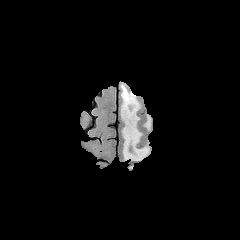
FLAIR MR image.
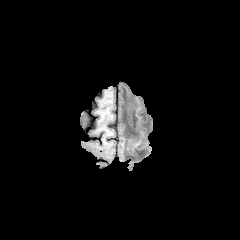
Same slice, T1-weighted MRI.
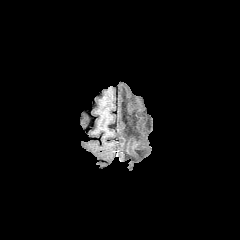
Post-contrast T1-weighted MR.
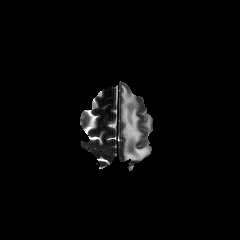
T2-weighted MR of the same slice.
Head.
Findings:
- edema: (x1=120, y1=84, x2=150, y2=160)
- non-enhancing tumor core: (x1=124, y1=104, x2=134, y2=127)